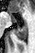

Hippocampus; MRI; 35x53

Anterior hippocampus: (x1=12, y1=16, x2=16, y2=21).
Posterior hippocampus: (x1=14, y1=24, x2=26, y2=40).